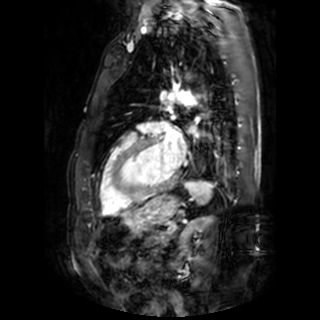

MRI slice. Cardiac. 320x320.

Segmented structures:
• left atrium: <bbox>158, 121, 185, 165</bbox>